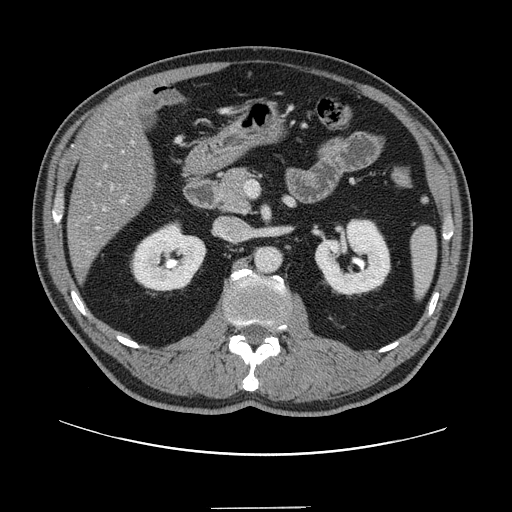 Computed tomography; Liver

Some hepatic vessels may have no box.
Liver tumor = box=[70, 207, 97, 233].
Hepatic vessel = box=[103, 208, 105, 210]; box=[97, 227, 98, 229]; box=[98, 183, 100, 185]; box=[131, 142, 133, 143]; box=[121, 199, 125, 202]; box=[112, 186, 113, 188].